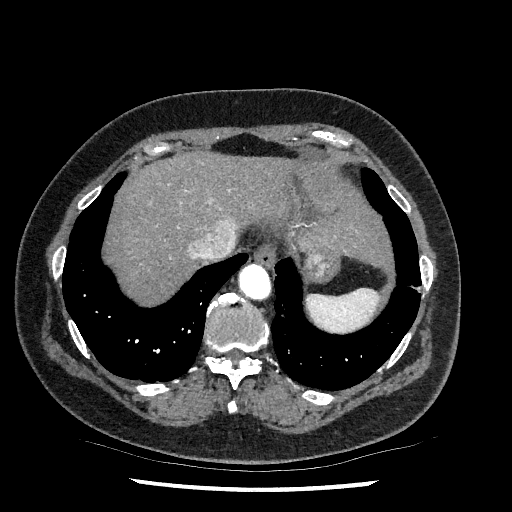

CT. Image size 512x512. liver: x1=109, y1=152, x2=392, y2=301